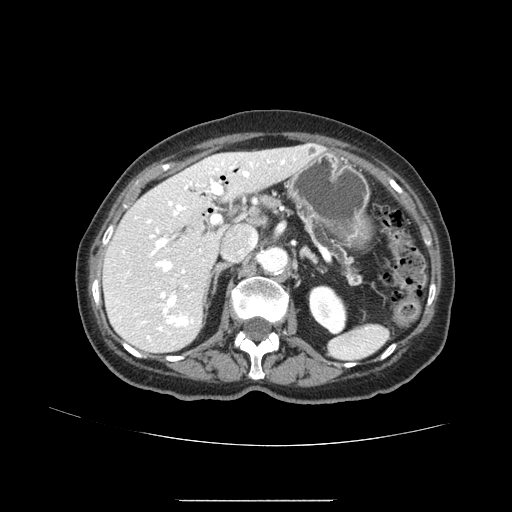

CT scan slice
The pancreas appears at 305:213:350:268.